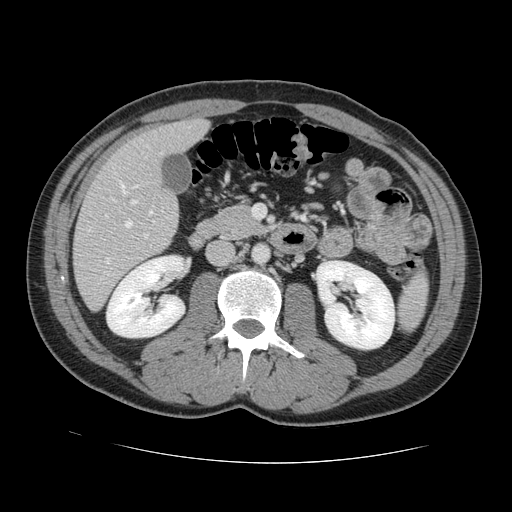

CT slice. Abdomen. Image size 512x512.

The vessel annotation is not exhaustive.
{"hepatic_vessel": ["x1=110, y1=198, x2=113, y2=200", "x1=125, y1=220, x2=131, y2=227", "x1=131, y1=200, x2=136, y2=203", "x1=152, y1=221, x2=155, y2=223", "x1=160, y1=152, x2=162, y2=154", "x1=105, y1=258, x2=109, y2=269", "x1=105, y1=214, x2=106, y2=216", "x1=144, y1=234, x2=147, y2=237", "x1=132, y1=185, x2=137, y2=187", "x1=119, y1=181, x2=127, y2=195", "x1=104, y1=271, x2=110, y2=274", "x1=149, y1=210, x2=153, y2=214"]}